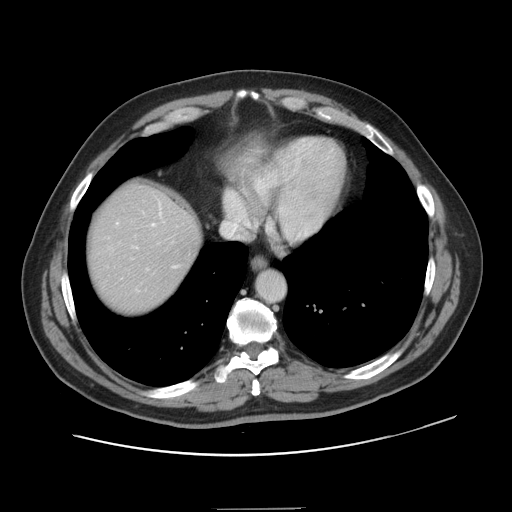
CT scan slice, Abdomen

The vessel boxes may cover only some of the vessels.
Annotated regions:
- hepatic vessel: left=159, top=203, right=160, bottom=215; left=134, top=247, right=136, bottom=248